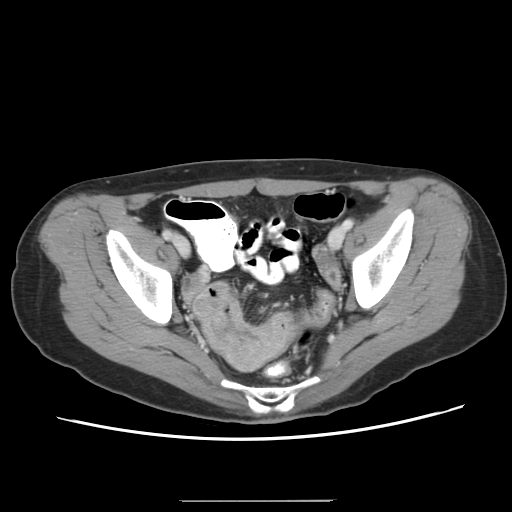
CT image
Colon tumor = (left=192, top=281, right=298, bottom=372).